Field of view 387 mm wide, 0.80 mm slice spacing | Liver | Image size 512x512 | CT

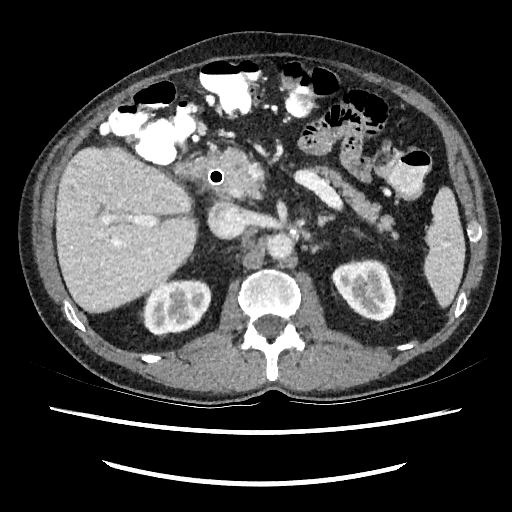

2 kidney regions are bounded by box(145, 281, 209, 333); box(333, 262, 394, 319). The liver is bounded by box(56, 148, 197, 311).